Slice index 127
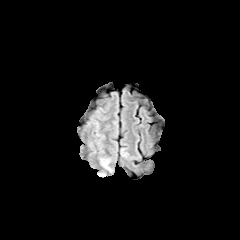
FLAIR MR.
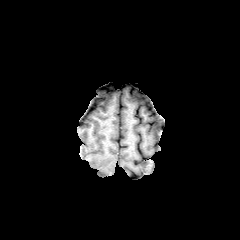
T1-weighted MR.
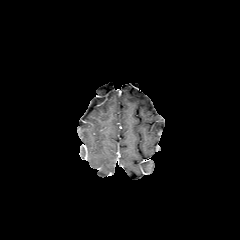
Post-contrast T1-weighted MR.
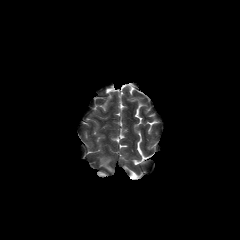
Same slice, T2-weighted MR image.
The edema is bounded by box(99, 158, 112, 172).